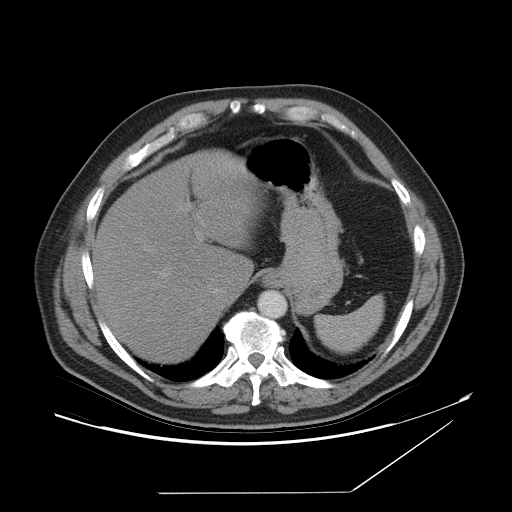 Image size 512x512. CT image.
The spleen is bounded by 316,297,383,352.